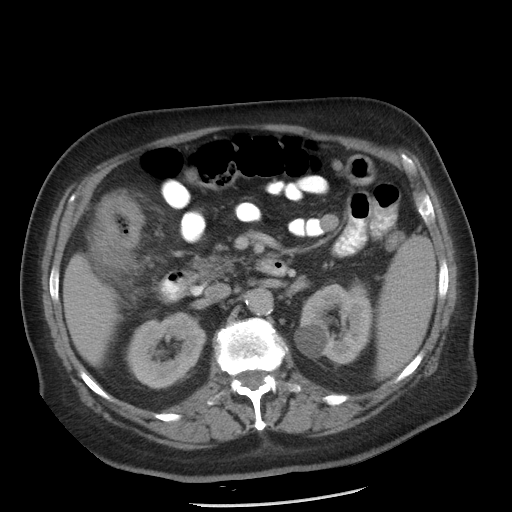
CT scan slice

Colon tumor: 92 194 143 263.